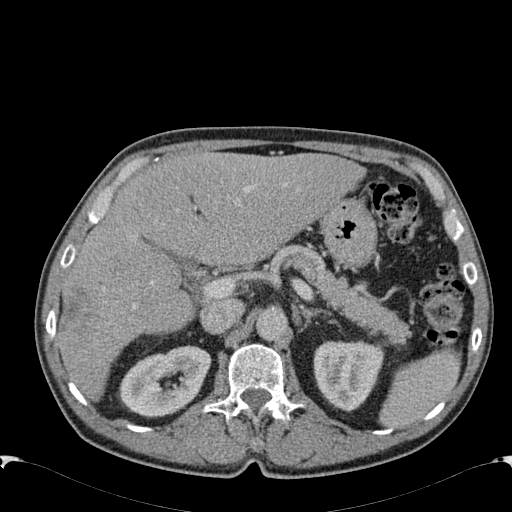

512x512 px. CT.

Focal liver lesion: <bbox>61, 288, 90, 332</bbox>.
Kidney: <bbox>314, 342, 382, 410</bbox>, <bbox>120, 346, 210, 416</bbox>.
Liver: <bbox>60, 152, 364, 400</bbox>.